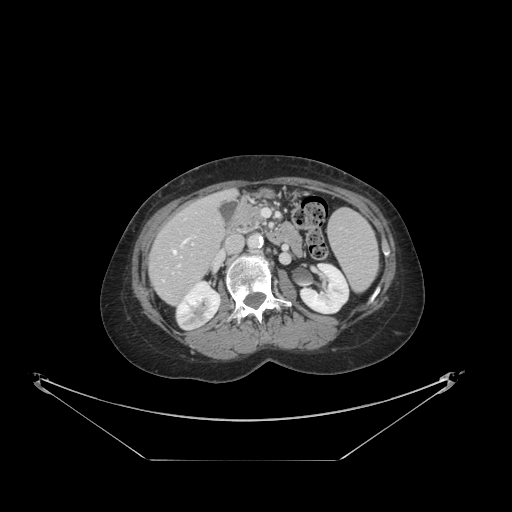

CT slice. Liver. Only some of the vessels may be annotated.
Hepatic vessel = <bbox>177, 265, 179, 266</bbox>, <bbox>179, 244, 182, 247</bbox>, <bbox>173, 249, 176, 253</bbox>, <bbox>184, 238, 189, 242</bbox>.